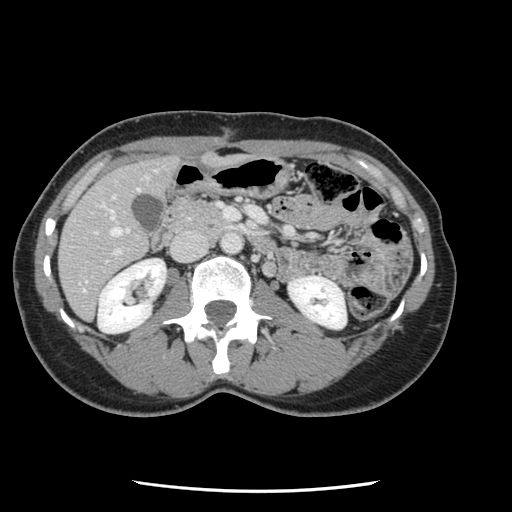
Computed tomography. 512x512 px. Liver.

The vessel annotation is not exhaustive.
4 hepatic vessel regions appear at left=112, top=196, right=114, bottom=197; left=110, top=211, right=113, bottom=218; left=111, top=228, right=127, bottom=235; left=115, top=249, right=120, bottom=253.